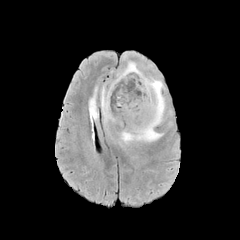
FLAIR MRI.
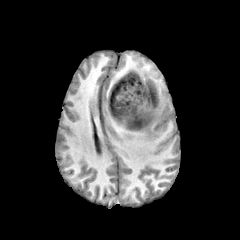
T1-weighted MR image of the same slice.
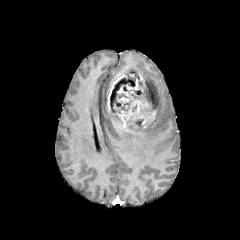
Post-contrast T1-weighted MRI.
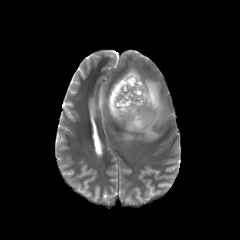
Same slice, T2-weighted MR.
240x240 px | Head
<segmentation>
  <non-enhancing_tumor_core><box>110,73,153,126</box></non-enhancing_tumor_core>
  <edema><box>101,62,166,142</box>, <box>89,87,98,142</box></edema>
  <enhancing_tumor><box>107,74,126,110</box>, <box>118,100,147,120</box></enhancing_tumor>
</segmentation>